512x512; Slice 9/44; CT slice

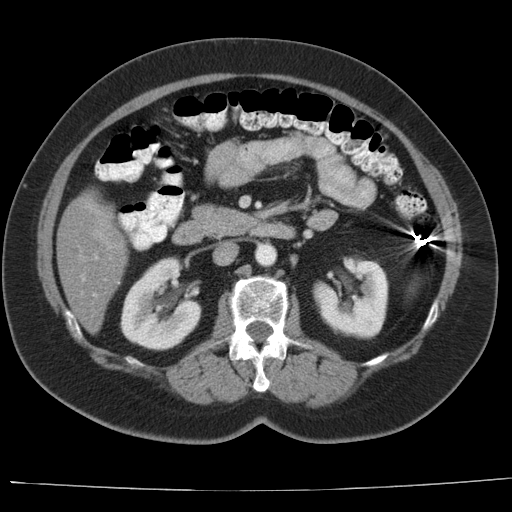
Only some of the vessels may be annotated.
Findings:
- hepatic vessel: box(81, 277, 83, 280)